CT, Field of view 338x338 mm, Abdomen, Slice 102/134
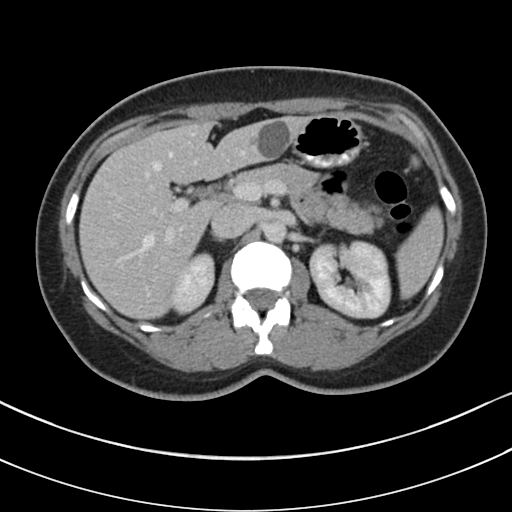 The pancreas is located at rect(224, 162, 385, 236).